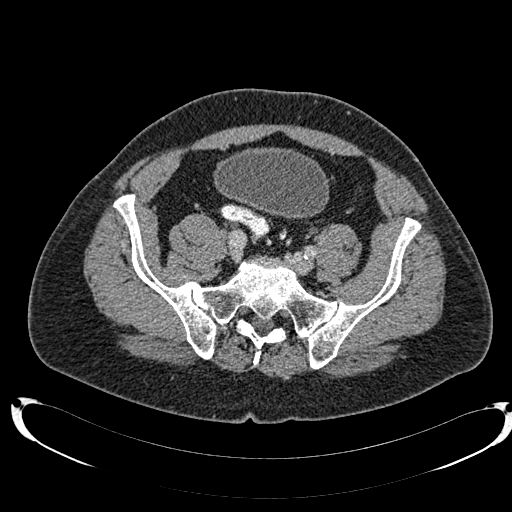

CT.

Annotated regions:
• urinary bladder: <box>216,148,329,217</box>